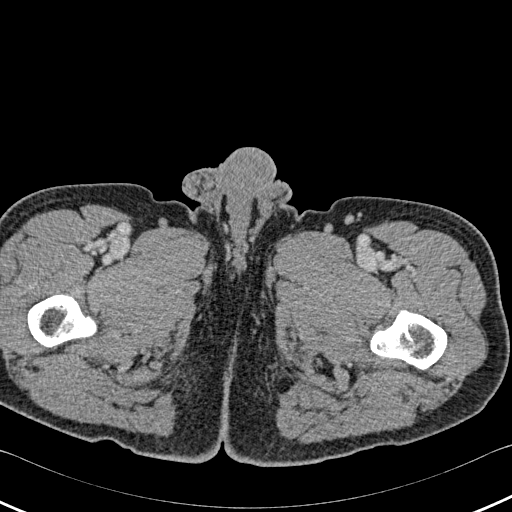

Computed tomography | 512x512
Bone at (28, 295, 95, 346), (371, 311, 446, 369).